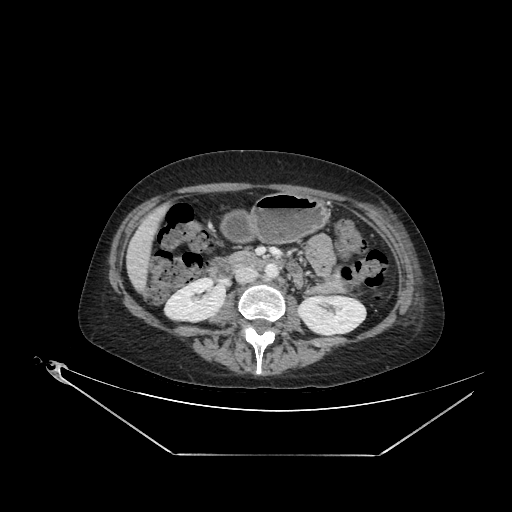

Liver, CT
Liver — [123,220,155,293].
Kidney — [298,296,365,334], [165,278,225,320].